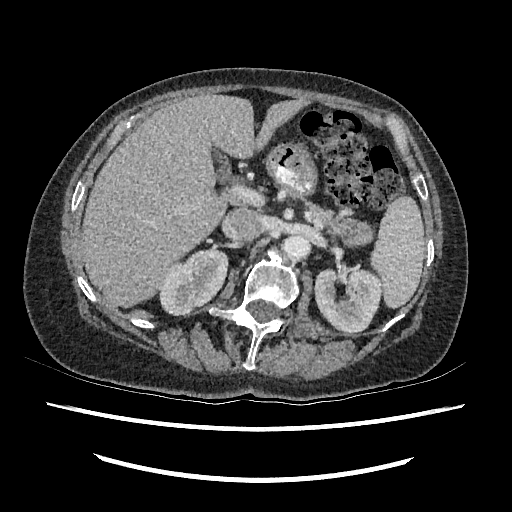 Abdomen | CT slice
2 kidney regions appear at <box>315,261,381,332</box>, <box>159,249,227,314</box>. The liver lies within <box>82,95,306,306</box>.